CT image, Slice 28 of 32

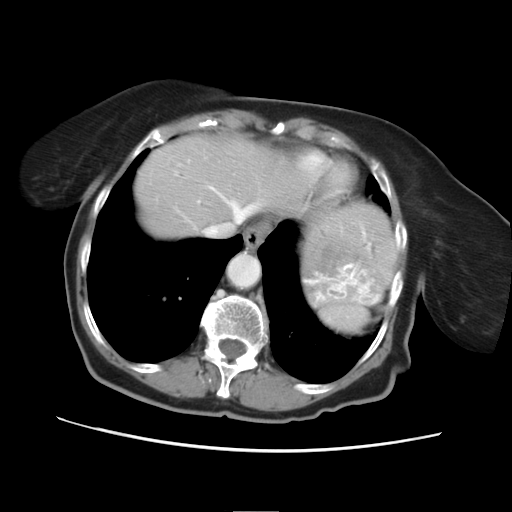
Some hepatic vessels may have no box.
Findings:
• hepatic vessel: (x1=209, y1=186, x2=216, y2=191), (x1=204, y1=193, x2=258, y2=235)